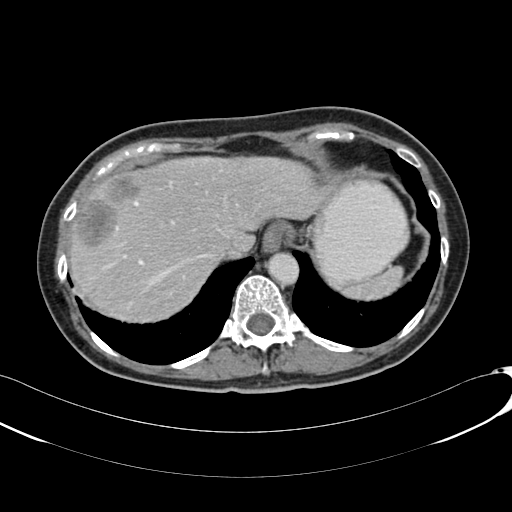

CT.
2 liver lesion regions appear at (74,198,117,246), (104,175,141,204). The liver is at (70,157,315,319).